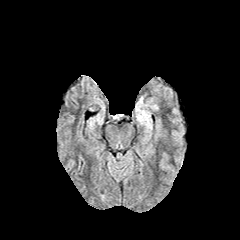
FLAIR MRI.
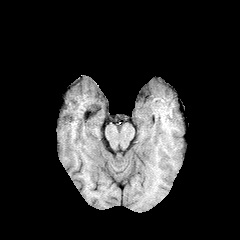
T1-weighted MR image.
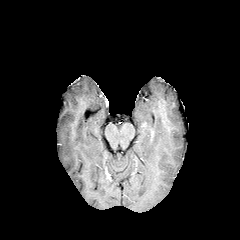
Same slice, post-contrast T1-weighted magnetic resonance.
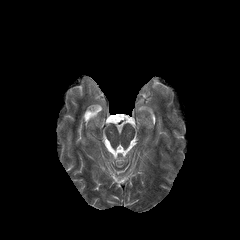
T2-weighted MR image of the same slice.
Brain
The edema is located at (left=136, top=104, right=156, bottom=120).